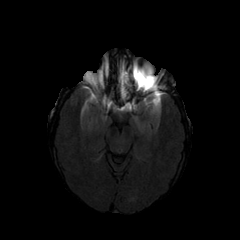
FLAIR MR.
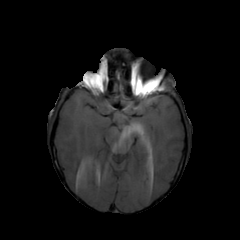
Same slice, T1-weighted MR.
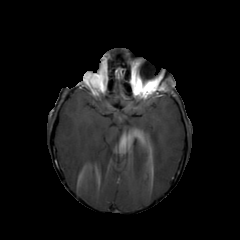
Post-contrast T1-weighted MR image.
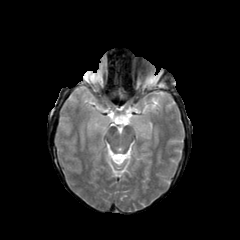
T2-weighted magnetic resonance of the same slice.
240x240 px
Non-enhancing tumor core = (136, 76, 159, 89), (88, 73, 102, 82), (132, 81, 145, 95).
Edema = (129, 95, 164, 113), (142, 72, 152, 79).
Enhancing tumor = (138, 84, 158, 99).